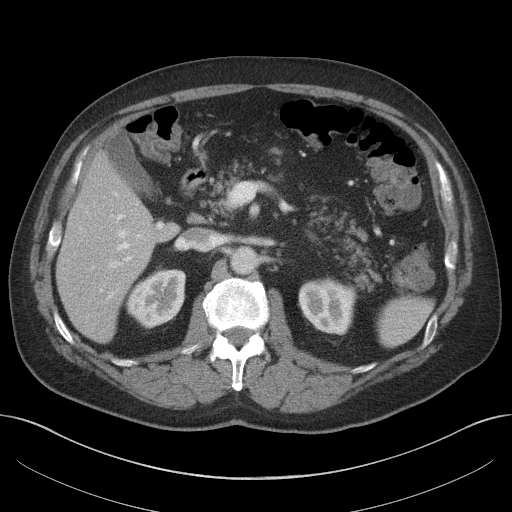
CT scan slice, Liver

kidney:
  - bbox=[128, 270, 184, 325]
  - bbox=[300, 283, 352, 332]
liver:
  - bbox=[57, 153, 153, 341]